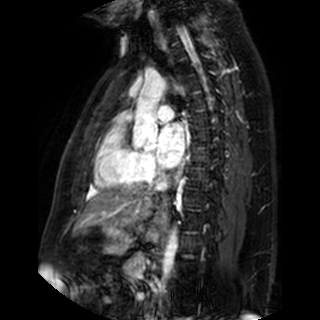

Heart. Magnetic resonance.

Left atrium at {"x1": 157, "y1": 124, "x2": 184, "y2": 168}.